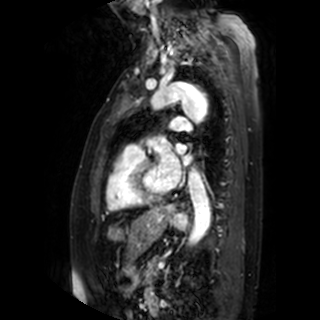
MR
3 left atrium regions are bounded by <bbox>159, 151, 181, 188</bbox>, <bbox>183, 155, 191, 165</bbox>, <bbox>176, 144, 185, 154</bbox>.